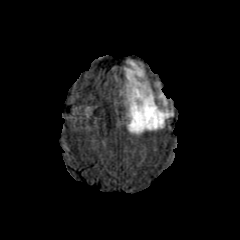
FLAIR MRI.
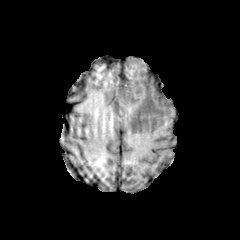
Same slice, T1-weighted MR.
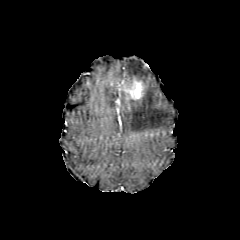
Same slice, post-contrast T1-weighted MRI.
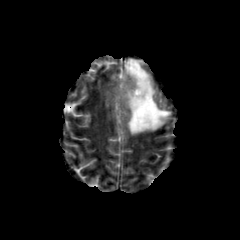
T2-weighted MRI.
240x240; Head
edema: <bbox>158, 94, 167, 106</bbox>, <bbox>124, 60, 173, 134</bbox> | enhancing tumor: <bbox>121, 80, 143, 99</bbox>